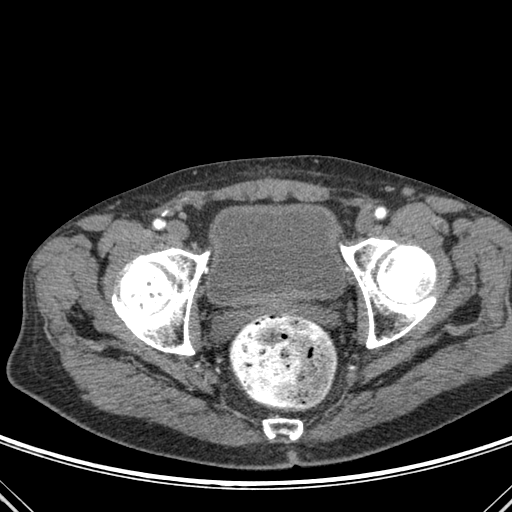
CT slice
<segmentation>
  <bone>(112, 248, 209, 355), (262, 418, 302, 440), (340, 237, 437, 348)</bone>
  <urinary_bladder>(208, 203, 347, 303)</urinary_bladder>
</segmentation>